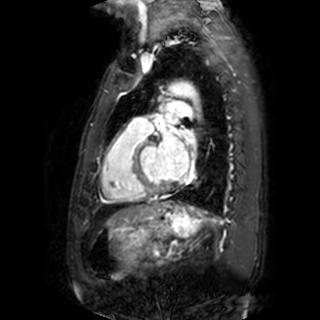
Cardiac | MRI

3 left atrium regions are bounded by [x1=166, y1=115, x2=175, y2=123], [x1=158, y1=131, x2=188, y2=179], [x1=181, y1=130, x2=194, y2=140].